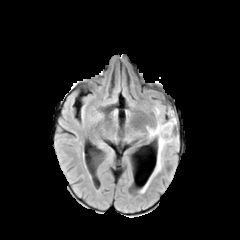
FLAIR MR image.
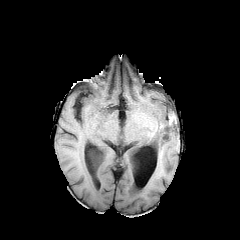
T1-weighted MRI.
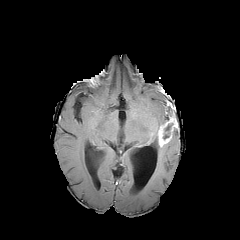
Same slice, post-contrast T1-weighted MR image.
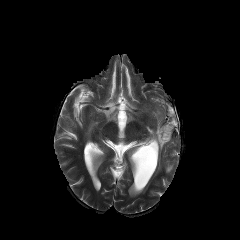
Same slice, T2-weighted magnetic resonance.
240x240 px | Brain
Enhancing tumor = bbox(156, 118, 177, 145).
Non-enhancing tumor core = bbox(163, 123, 172, 138).
Edema = bbox(140, 129, 178, 193); bbox(147, 104, 171, 144).